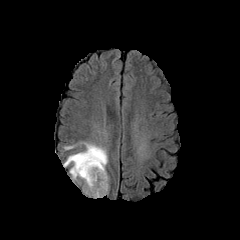
FLAIR MR image.
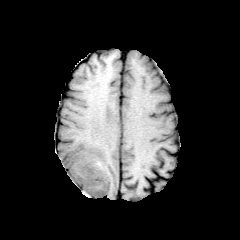
Same slice, T1-weighted MR.
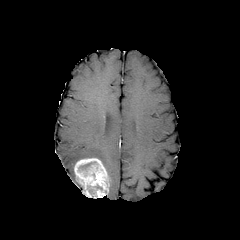
Same slice, post-contrast T1-weighted magnetic resonance.
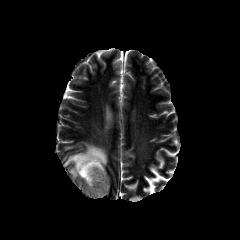
T2-weighted MR of the same slice.
Enhancing tumor = bbox(73, 158, 109, 198).
Edema = bbox(63, 142, 108, 180).